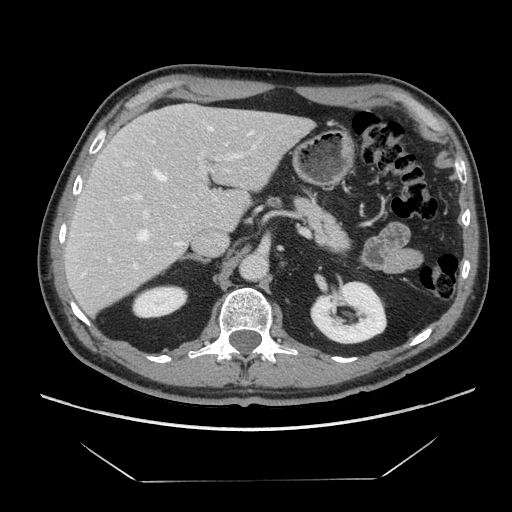

CT slice

Pancreas — (x1=296, y1=199, x2=349, y2=250).